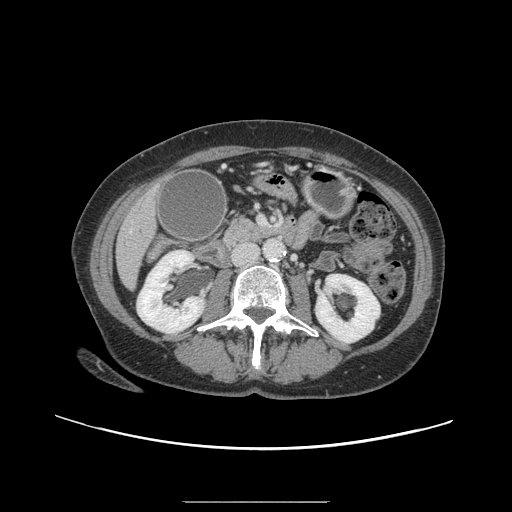

CT; 512x512

- pancreas: <box>224,217,277,246</box>